Abdomen. CT image. 512x512 px.
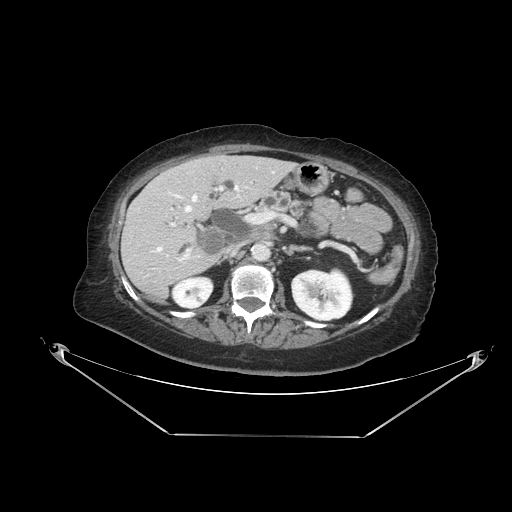
pancreas:
  - box=[261, 191, 306, 218]